CT slice
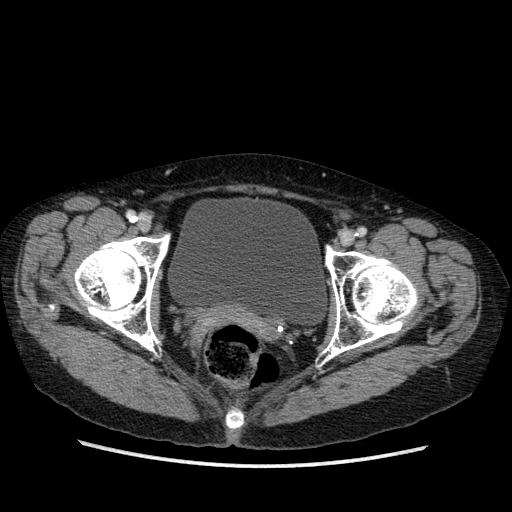

Urinary bladder — rect(167, 197, 328, 326).